Slice 103/689; CT image; Image size 512x512 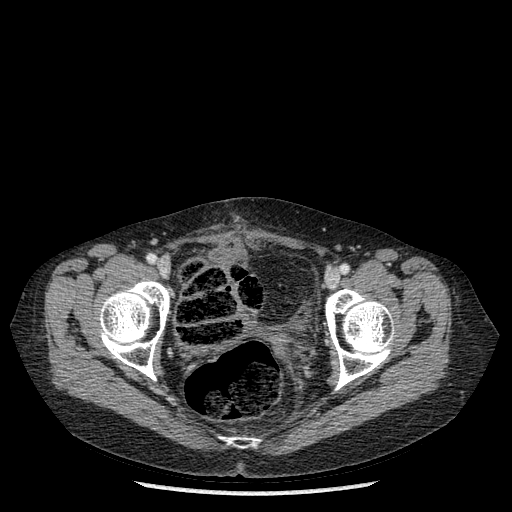 Segmented structures:
- bone: bbox(97, 279, 171, 380); bbox(325, 288, 393, 390); bbox(220, 437, 260, 448)